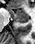

MR
The anterior hippocampus appears at x1=10 y1=9 x2=28 y2=20. The posterior hippocampus is at x1=16 y1=21 x2=27 y2=22.